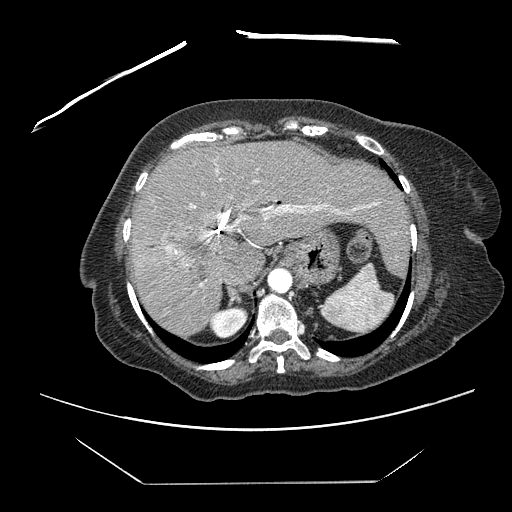 512x512 px | CT | Liver
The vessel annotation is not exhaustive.
{"hepatic_vessel": ["<box>235,216,245,224</box>", "<box>225,225,234,230</box>", "<box>191,204,194,207</box>", "<box>262,204,327,218</box>", "<box>333,210,348,213</box>", "<box>352,206,368,210</box>"], "liver_tumor": ["<box>165,225,222,267</box>"]}